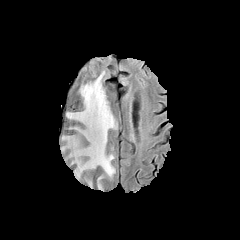
FLAIR MR image.
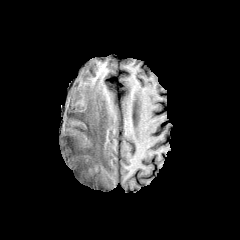
Same slice, T1-weighted magnetic resonance.
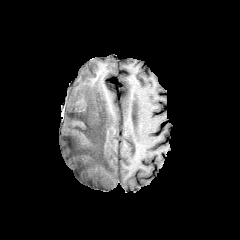
Post-contrast T1-weighted MR image of the same slice.
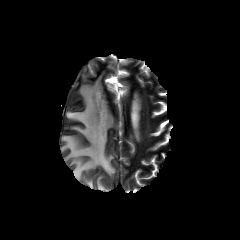
T2-weighted MR.
Brain
edema:
  - box=[62, 74, 117, 189]